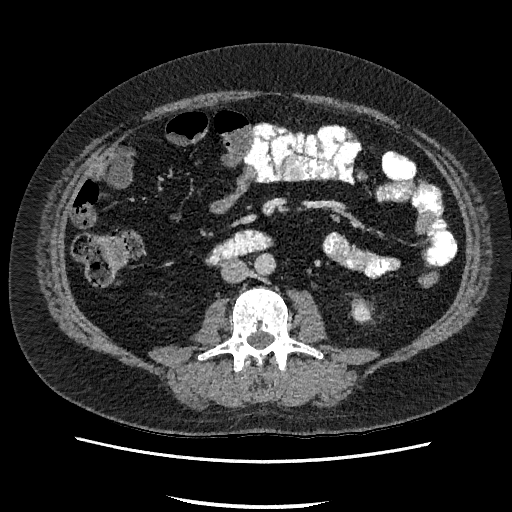

CT slice | Abdomen
The kidney is bounded by 355,306,368,319.